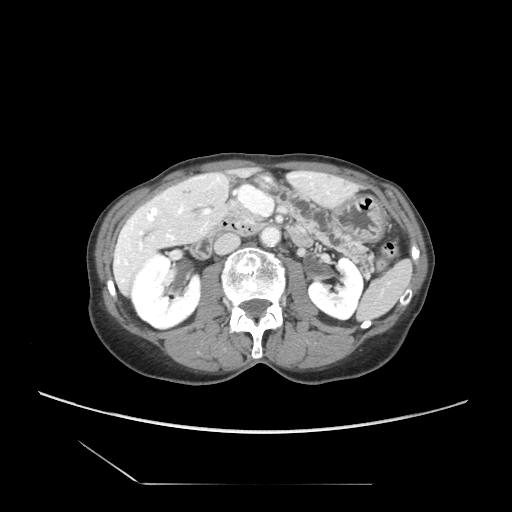 CT scan slice. 512x512. Pancreas: [268, 184, 373, 276].